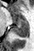
Medial temporal lobe, MRI

<segmentation>
  <posterior_hippocampus>[14, 25, 29, 37]</posterior_hippocampus>
  <anterior_hippocampus>[12, 14, 28, 24]</anterior_hippocampus>
</segmentation>